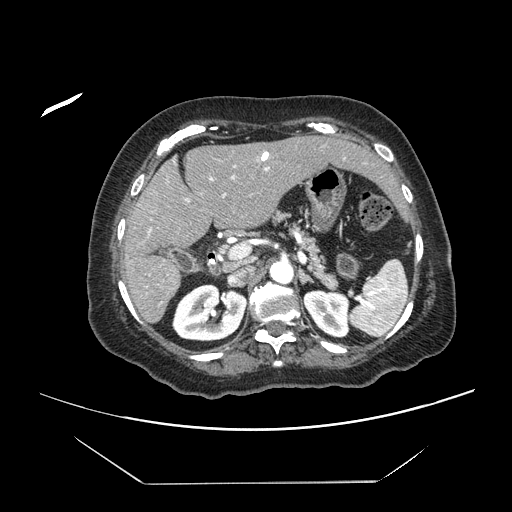 CT scan slice
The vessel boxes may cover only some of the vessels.
{
  "hepatic_vessel": [
    "230, 243, 250, 258"
  ]
}